Slice 190/407. Computed tomography. Image size 512x512. Field of view 358 mm wide, 1.50 mm slice spacing. Abdomen.
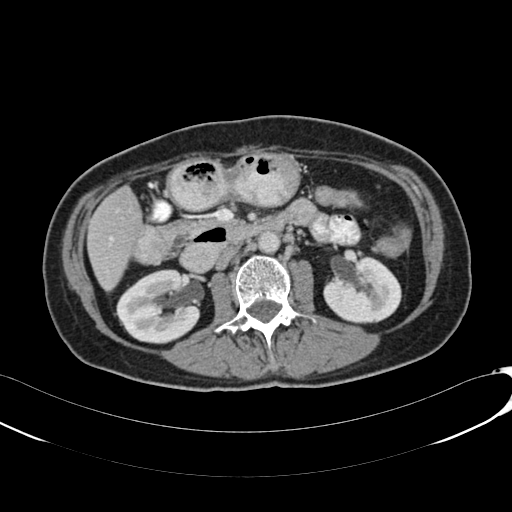 * liver: 88 186 142 290
* kidney: 117 270 198 342, 324 258 400 321